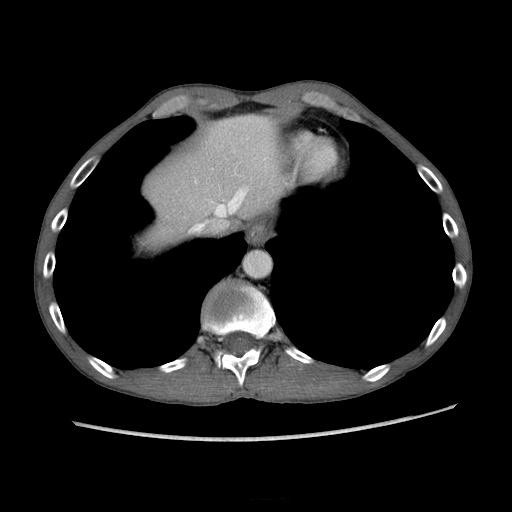
CT slice | 512x512 px
Liver: bbox=[125, 114, 295, 246].